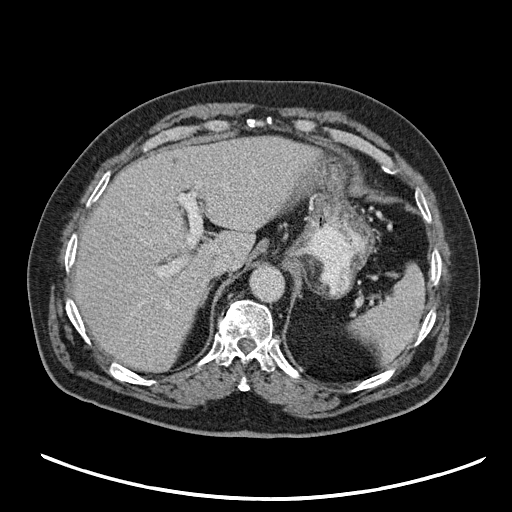 CT image | Abdomen | 512x512
The spleen lies within box(347, 266, 424, 360).